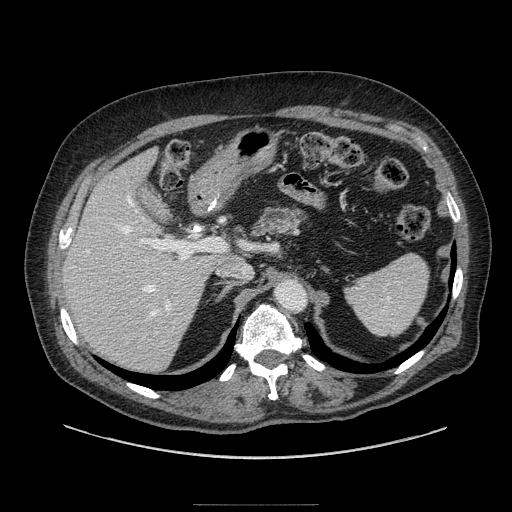 CT, Abdomen
<segmentation>
  <pancreas>box=[250, 205, 308, 236]</pancreas>
</segmentation>